Field of view 392x392 mm. CT scan slice. Slice 41/84. 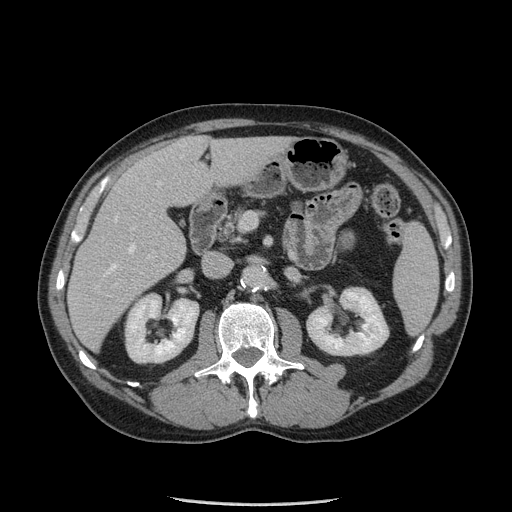 Pancreatic tumor — (left=291, top=200, right=303, bottom=214).
Pancreas — (left=215, top=207, right=245, bottom=244).